Abdomen, CT slice, Slice 408 of 836
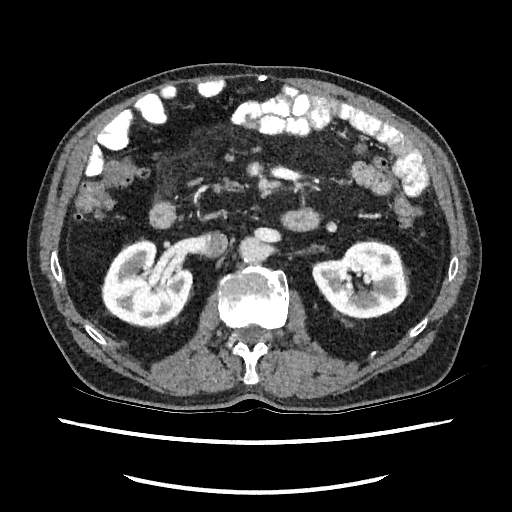
kidney:
  - x1=102 y1=240 x2=192 y2=327
  - x1=312 y1=241 x2=407 y2=318